FLAIR MR image.
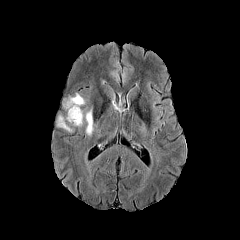
T1-weighted MRI.
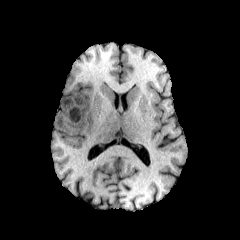
Post-contrast T1-weighted MR image.
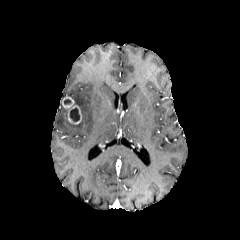
T2-weighted magnetic resonance.
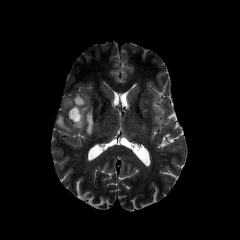
240x240 px. Head.
Enhancing tumor: x1=61, y1=95, x2=82, y2=123.
Edema: x1=56, y1=116, x2=73, y2=132; x1=86, y1=109, x2=93, y2=135; x1=72, y1=93, x2=85, y2=106.
Non-enhancing tumor core: x1=70, y1=107, x2=79, y2=121.